512x512; Slice index 29; CT

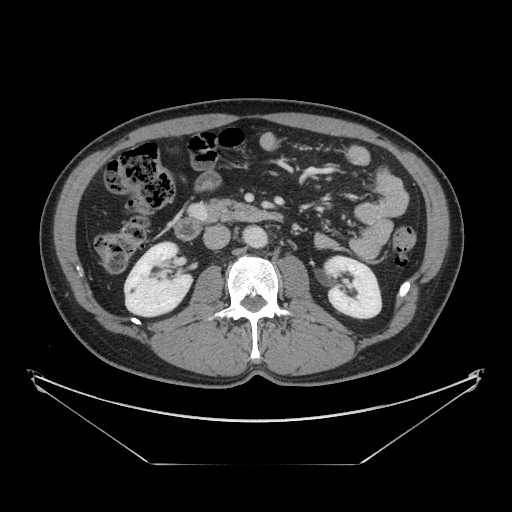 Pancreas — 190 198 235 224.
Pancreatic tumor — 187 202 208 221.